CT scan slice | Image size 512x512 | Field of view 380x380 mm 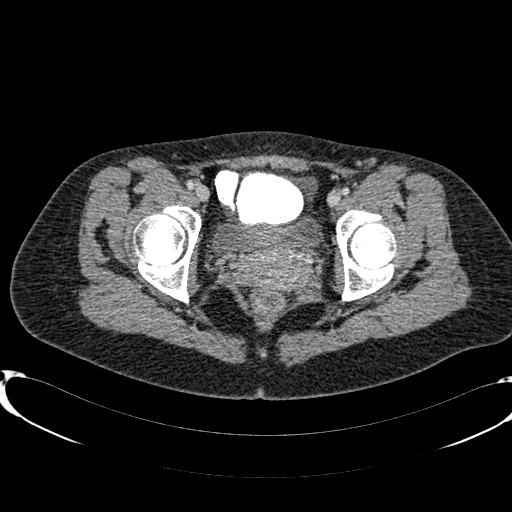 {
  "urinary_bladder": [
    "211:214:321:250"
  ]
}